Slice 26/41 | MR image 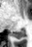 Posterior hippocampus = box=[12, 30, 24, 39].